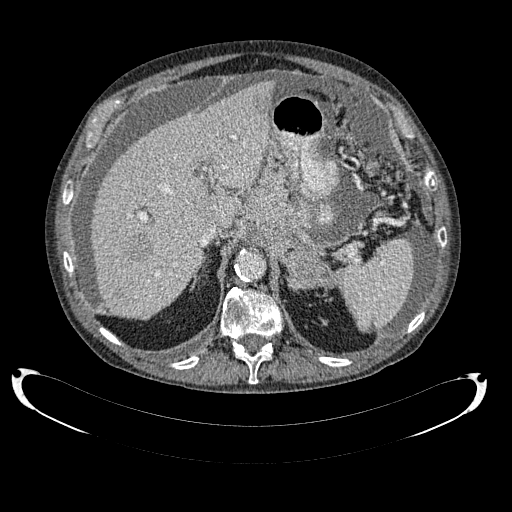

512x512 px; Liver; CT slice
Hepatic lesion — 197, 205, 213, 218; 123, 235, 150, 262.
Liver — 88, 80, 274, 318.